Image size 512x512, CT slice

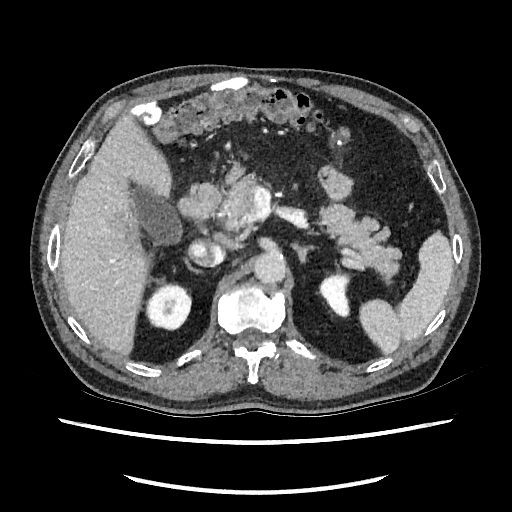 focal_liver_lesion:
  - 128, 227, 146, 263
  - 110, 212, 124, 228
liver:
  - 64, 116, 169, 352
kidney:
  - 322, 273, 349, 316
  - 146, 282, 191, 329